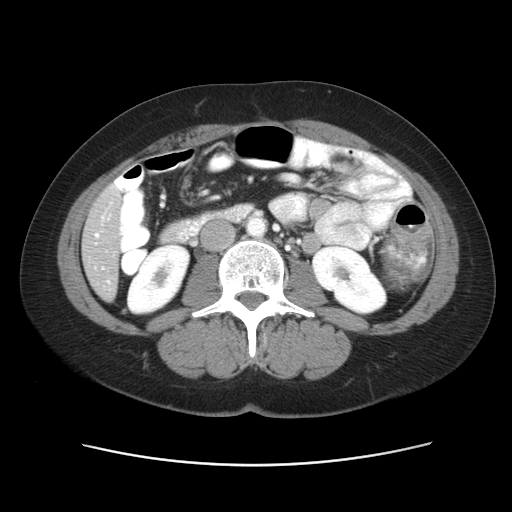 CT image.
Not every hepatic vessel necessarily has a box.
3 hepatic vessel regions are bounded by left=95, top=234, right=97, bottom=236; left=101, top=216, right=104, bottom=220; left=107, top=280, right=109, bottom=282.